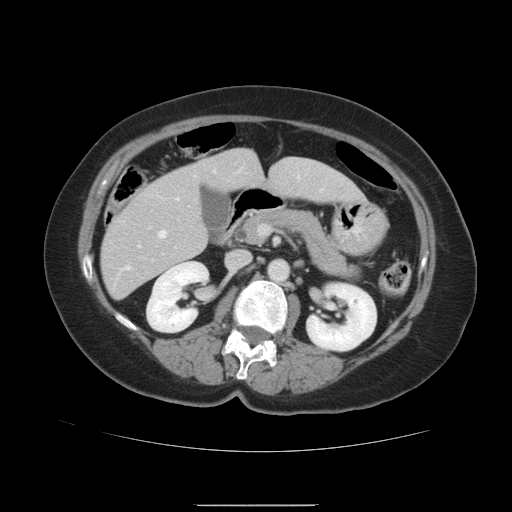
CT slice
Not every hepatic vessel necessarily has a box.
15 hepatic vessel regions are bounded by [321, 188, 324, 191], [297, 174, 300, 179], [236, 167, 243, 173], [177, 197, 179, 199], [150, 226, 151, 228], [159, 230, 167, 238], [138, 245, 140, 246], [153, 259, 154, 261], [195, 175, 197, 176], [113, 265, 130, 289], [198, 245, 201, 245], [258, 227, 259, 234], [214, 170, 215, 173], [175, 235, 188, 248], [163, 252, 164, 254].